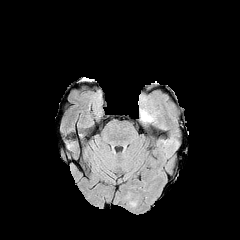
FLAIR MR.
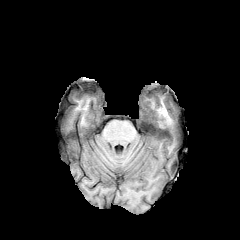
Same slice, T1-weighted magnetic resonance.
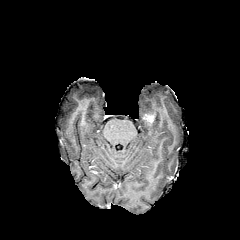
Post-contrast T1-weighted MR of the same slice.
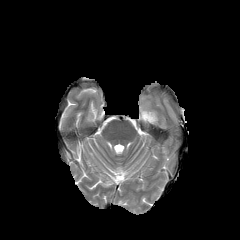
T2-weighted MR image of the same slice.
Edema: bounding box (x1=139, y1=108, x2=156, y2=123).